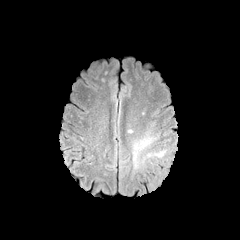
FLAIR MRI.
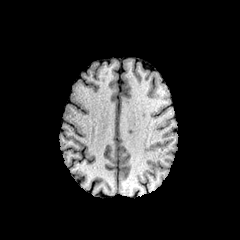
T1-weighted MR.
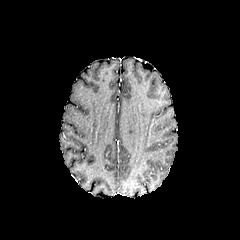
Post-contrast T1-weighted MR.
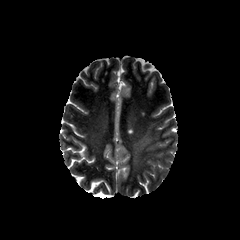
Same slice, T2-weighted MRI.
240x240
Edema — rect(133, 135, 153, 168).